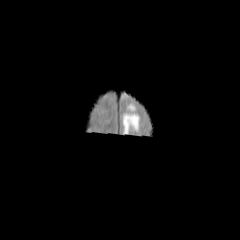
FLAIR magnetic resonance.
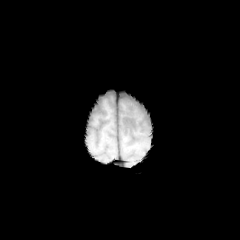
T1-weighted MR image of the same slice.
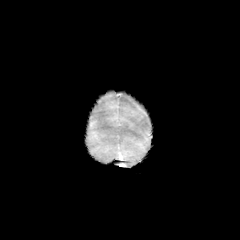
Post-contrast T1-weighted MRI.
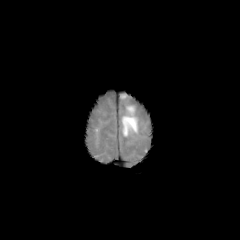
Same slice, T2-weighted MRI.
Head.
<segmentation>
  <edema>(122, 105, 138, 137)</edema>
</segmentation>